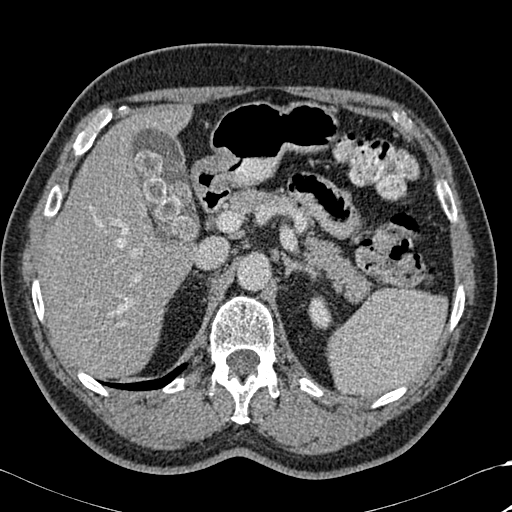
Abdomen | Computed tomography
Segmented structures:
* bone: bbox=[78, 373, 107, 395]; bbox=[163, 379, 184, 392]; bbox=[438, 182, 456, 220]; bbox=[32, 281, 43, 319]; bbox=[44, 186, 61, 216]; bbox=[210, 297, 278, 423]; bbox=[73, 121, 103, 154]; bbox=[300, 378, 322, 396]; bbox=[373, 387, 405, 406]; bbox=[451, 286, 464, 328]
* kidney: bbox=[310, 300, 329, 325]
* liver: bbox=[126, 106, 188, 135]; bbox=[38, 125, 192, 379]
* lung: bbox=[101, 363, 187, 390]